Slice 39 of 95, Field of view 474 mm wide, 2.50 mm slice spacing, 512x512, CT image

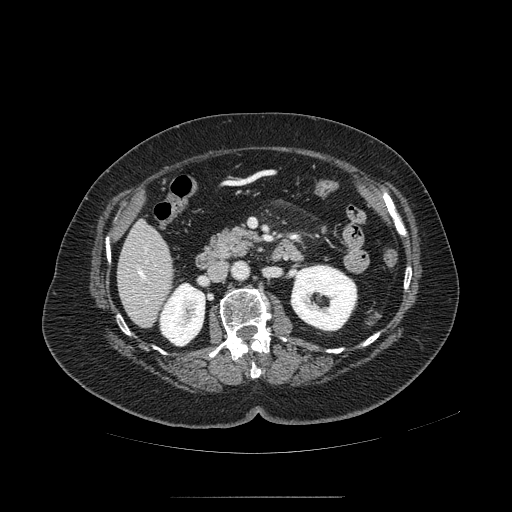 Pancreas — (217,224,255,260).